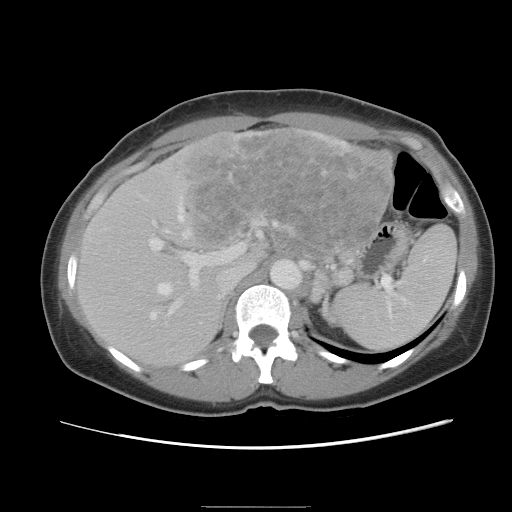 Abdomen, CT
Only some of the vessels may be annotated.
Findings:
* hepatic vessel: bbox=[256, 232, 260, 235]; bbox=[178, 213, 179, 219]; bbox=[150, 237, 162, 249]; bbox=[180, 242, 254, 291]; bbox=[157, 283, 170, 293]; bbox=[164, 230, 167, 231]; bbox=[169, 302, 179, 312]; bbox=[151, 312, 155, 317]; bbox=[152, 220, 154, 222]
* liver tumor: bbox=[178, 130, 388, 253]